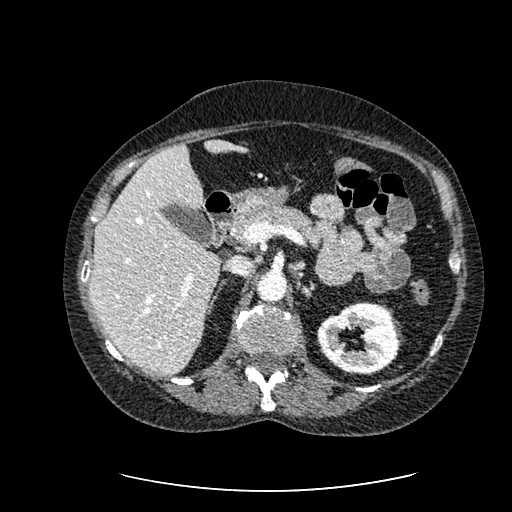
Abdomen | CT scan slice

Kidney — (318,303,398,373).
Liver — (92,145,218,374), (204,139,249,153).